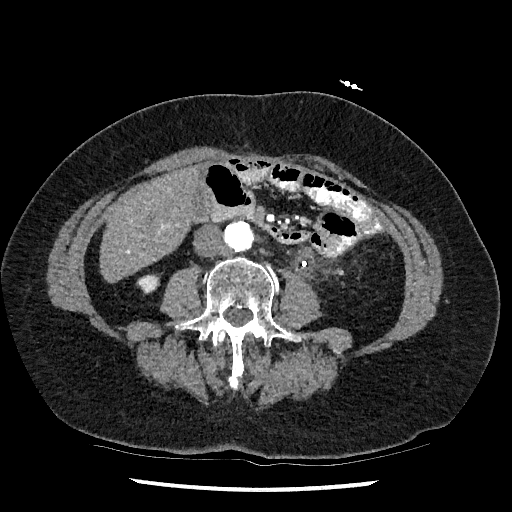
Computed tomography, Abdomen, 512x512 px
Segmented structures:
• kidney: l=139, t=276, r=156, b=292
• liver: l=99, t=165, r=200, b=281